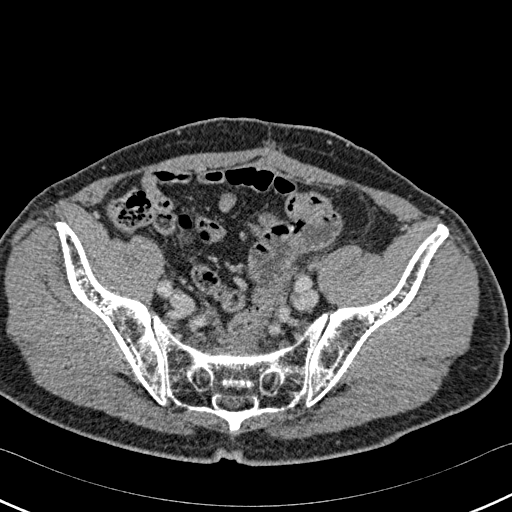

CT scan slice
The bone is at region(56, 222, 448, 430).